MRI slice | 35x48 px | Hippocampus

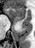 The anterior hippocampus lies within box=[6, 6, 25, 20].